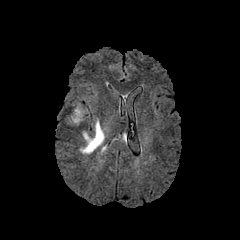
FLAIR MR image.
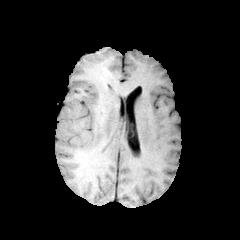
T1-weighted MR.
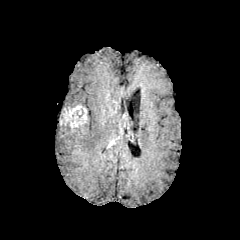
Post-contrast T1-weighted MR of the same slice.
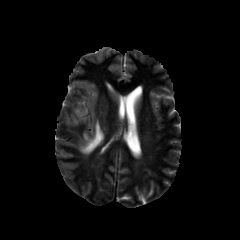
T2-weighted MRI of the same slice.
240x240
Annotated regions:
* enhancing tumor: {"x1": 73, "y1": 105, "x2": 86, "y2": 112}
* edema: {"x1": 79, "y1": 119, "x2": 105, "y2": 155}
* non-enhancing tumor core: {"x1": 59, "y1": 108, "x2": 87, "y2": 125}